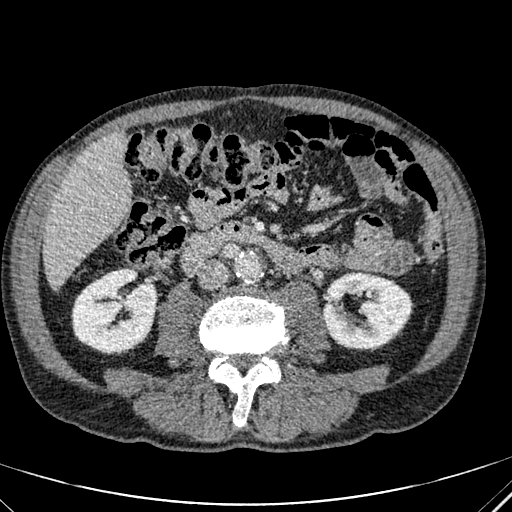
CT slice. Annotated regions:
• kidney: bbox(73, 270, 155, 351); bbox(324, 273, 410, 348)
• liver: bbox(44, 135, 129, 288)